Slice 42/95. 512x512 px. CT slice. 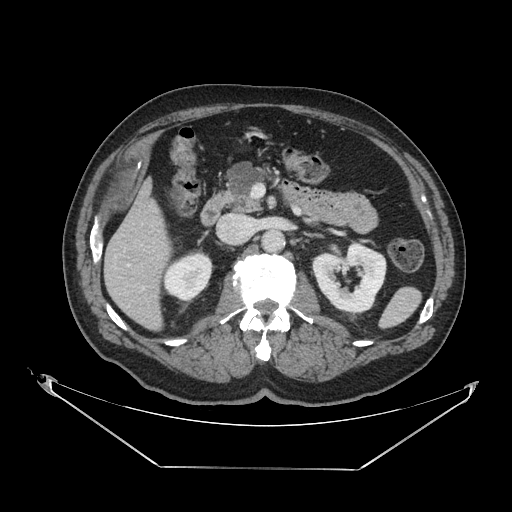
pancreatic_tumor:
  - {"x1": 228, "y1": 162, "x2": 261, "y2": 195}
pancreas:
  - {"x1": 218, "y1": 161, "x2": 268, "y2": 214}